Slice 127 of 165; CT image; Abdomen 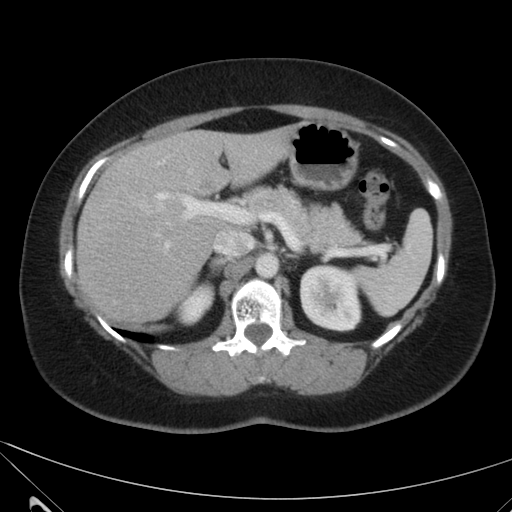
2 kidney regions are bounded by region(184, 291, 209, 320); region(301, 267, 359, 329). The hepatic lesion is located at region(200, 177, 216, 191). The liver is at region(77, 129, 289, 322).